CT scan slice. Abdomen. Field of view 369 mm wide, 0.80 mm slice spacing.

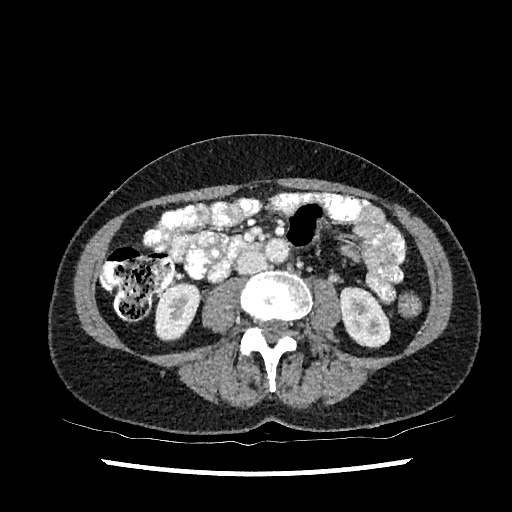 2 kidney regions are located at left=341, top=288, right=389, bottom=346; left=156, top=284, right=198, bottom=338.